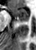

Medial temporal lobe; MR
The anterior hippocampus is at rect(10, 7, 29, 21).